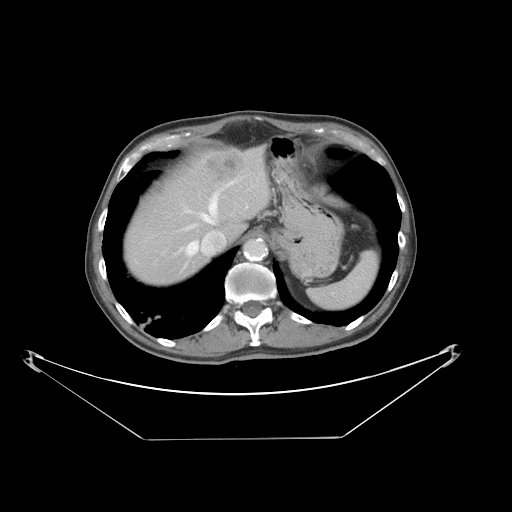
Liver; CT slice
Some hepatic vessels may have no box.
5 hepatic vessel regions appear at left=191, top=225, right=194, bottom=226; left=201, top=191, right=217, bottom=223; left=187, top=229, right=224, bottom=254; left=228, top=183, right=233, bottom=185; left=185, top=209, right=191, bottom=212. The liver tumor is located at left=203, top=150, right=247, bottom=183.